Field of view 438 mm wide, 0.70 mm slice spacing, Slice 560 of 683, CT scan slice

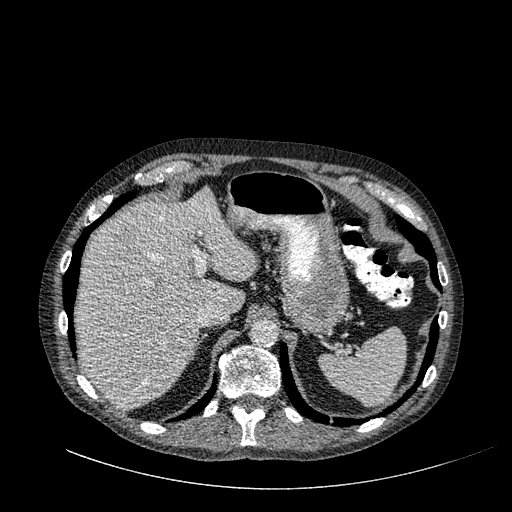
Liver lesion: bounding box rect(118, 231, 136, 245).
Liver: bounding box rect(76, 186, 256, 410).